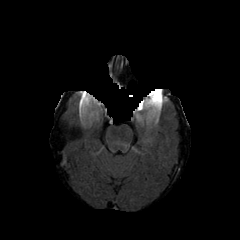
FLAIR magnetic resonance.
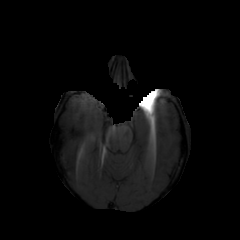
T1-weighted magnetic resonance of the same slice.
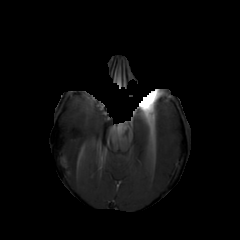
Post-contrast T1-weighted MRI.
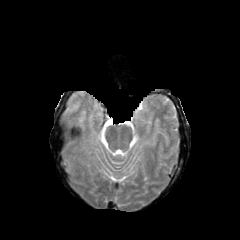
T2-weighted MR.
Head
The enhancing tumor is at region(135, 106, 147, 115). 2 non-enhancing tumor core regions appear at region(138, 106, 155, 125); region(139, 90, 163, 107). The edema is at region(156, 96, 165, 110).